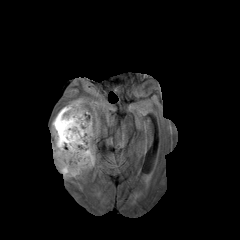
FLAIR MR image.
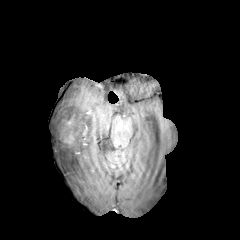
T1-weighted magnetic resonance of the same slice.
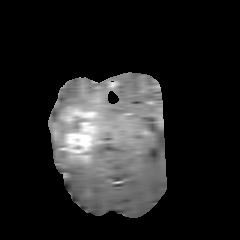
Post-contrast T1-weighted MRI.
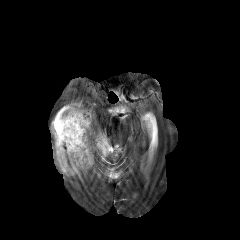
Same slice, T2-weighted MRI.
Head
enhancing tumor: x1=52, y1=107, x2=96, y2=161 | non-enhancing tumor core: x1=54, y1=140, x2=66, y2=165; x1=53, y1=112, x2=63, y2=126 | edema: x1=50, y1=98, x2=88, y2=136; x1=52, y1=142, x2=95, y2=178